CT. Slice index 63. Image size 512x512. Image width 363 mm.
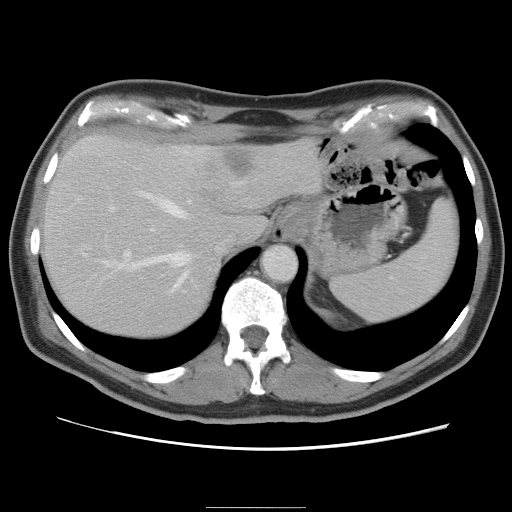 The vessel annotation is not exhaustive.
Hepatic vessel — 138 191 185 216, 109 206 114 210, 170 270 187 291, 232 181 242 185, 101 250 190 269, 150 227 153 230, 82 244 87 255.
Liver tumor — 223 148 251 177, 202 163 215 177.